CT scan slice. Liver. Field of view 346x346 mm. Slice index 88. 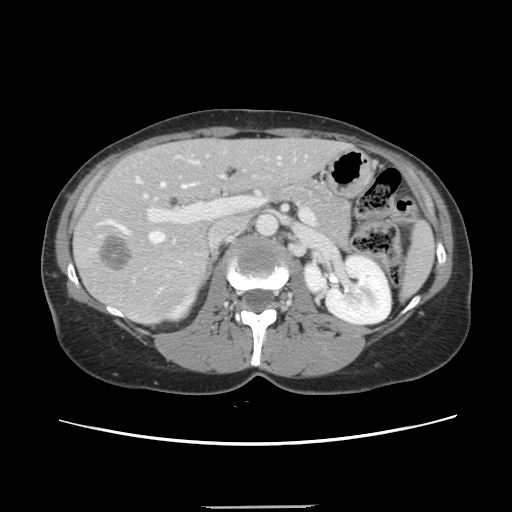
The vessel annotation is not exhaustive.
Hepatic vessel — <box>277,156,279,163</box>, <box>182,183,195,187</box>, <box>190,161,198,163</box>, <box>176,155,179,157</box>, <box>148,208,156,211</box>, <box>135,176,139,182</box>, <box>97,220,127,232</box>, <box>149,231,163,242</box>, <box>143,194,146,197</box>, <box>161,182,164,185</box>, <box>220,175,223,176</box>.
Liver tumor — <box>100,235,131,270</box>.